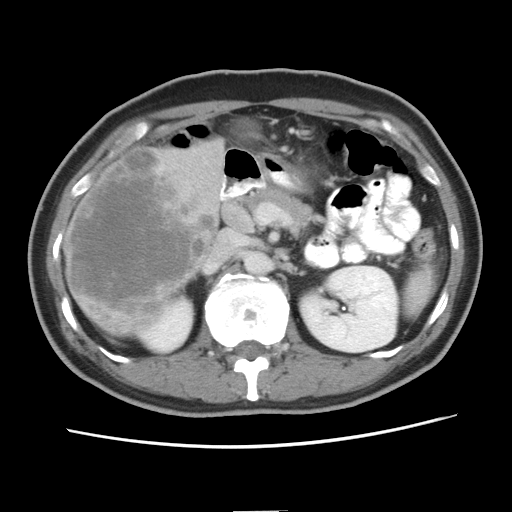

CT scan slice | Abdomen

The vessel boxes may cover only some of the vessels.
Liver tumor at x1=65 y1=149 x2=217 y2=326.